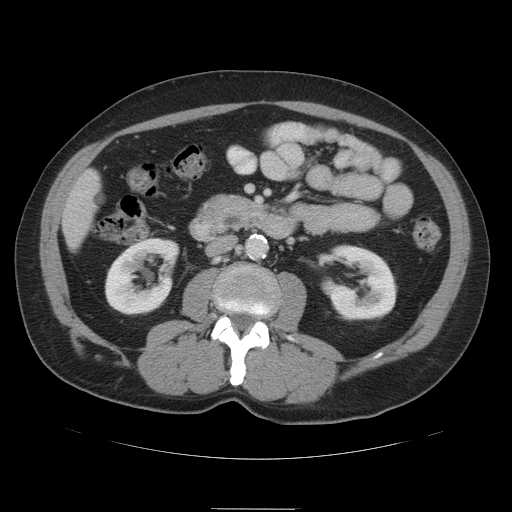
512x512; Abdomen; CT image
The pancreas is bounded by {"x1": 199, "y1": 194, "x2": 268, "y2": 235}.